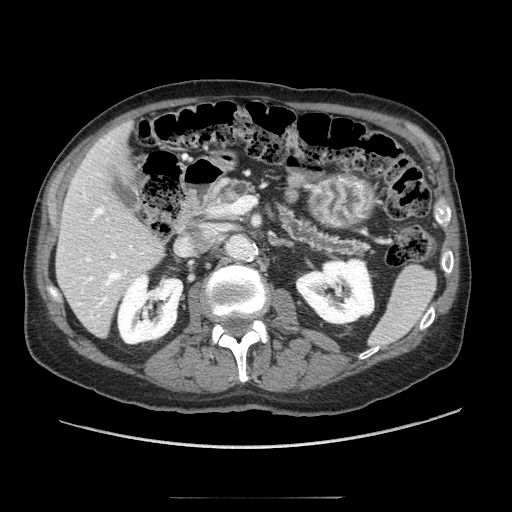
CT image.
pancreas:
  - rect(277, 203, 368, 255)
  - rect(221, 182, 250, 205)